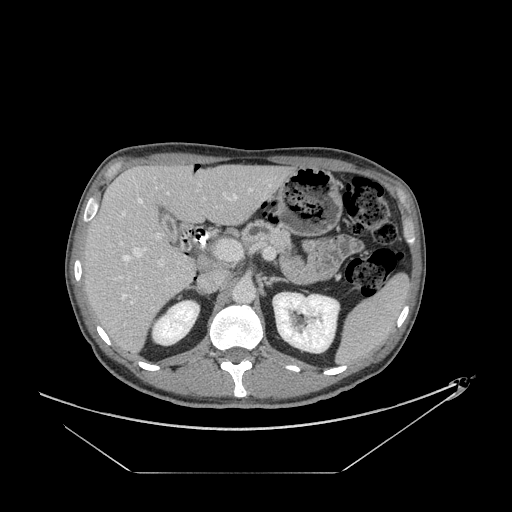 Computed tomography

Segmented structures:
* pancreas: box=[242, 221, 293, 259]